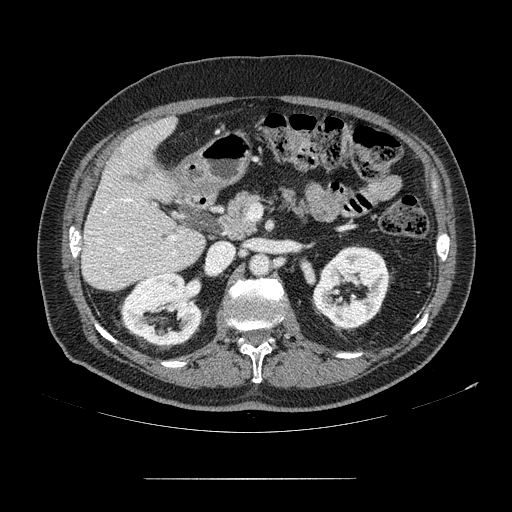 CT scan slice

pancreas:
  - x1=217, y1=186, x2=312, y2=241